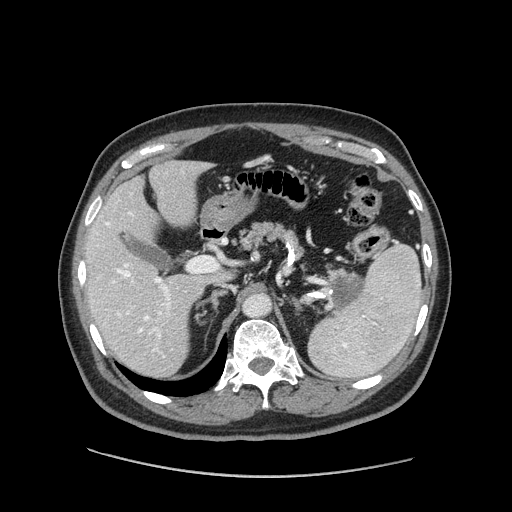

Abdomen, CT slice
2 pancreas regions are bounded by l=328, t=267, r=362, b=289; l=239, t=223, r=303, b=258. The pancreatic tumor is located at l=330, t=275, r=364, b=311.